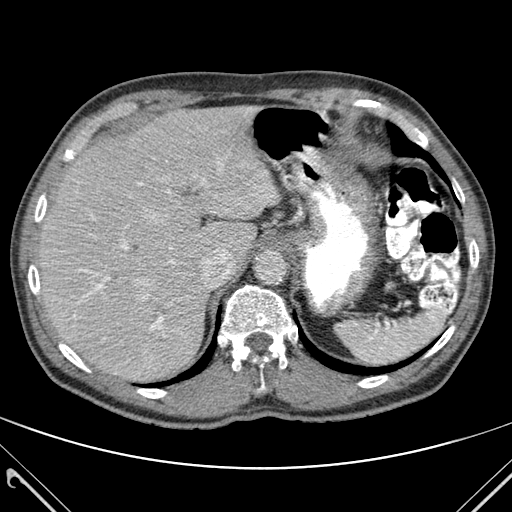
512x512 | CT scan slice

The liver is bounded by 40,106,276,381. 3 lung regions are bounded by 387,123,447,181; 173,340,215,381; 299,328,416,374. 11 bone regions are bounded by 470,240,478,267; 218,285,297,370; 425,326,453,356; 35,195,46,222; 65,150,72,158; 414,129,427,146; 138,389,165,398; 359,376,387,387; 453,180,464,201; 28,265,39,293; 59,344,89,371.